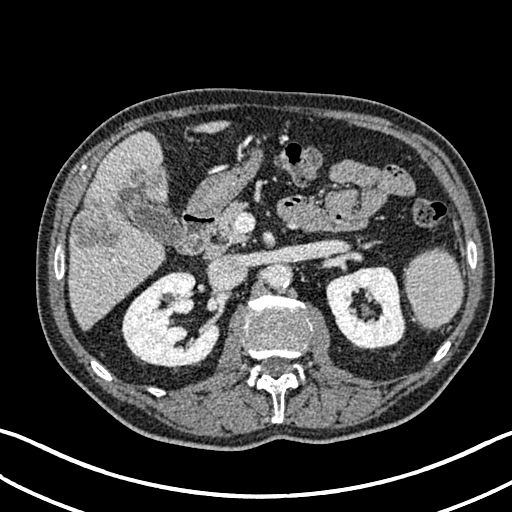 CT. Image size 512x512. Liver. Focal liver lesion at {"x1": 73, "y1": 203, "x2": 118, "y2": 247}, {"x1": 119, "y1": 170, "x2": 162, "y2": 195}.
Kidney at {"x1": 123, "y1": 273, "x2": 218, "y2": 366}, {"x1": 207, "y1": 298, "x2": 217, "y2": 309}, {"x1": 327, "y1": 268, "x2": 403, "y2": 347}.
Liver at {"x1": 196, "y1": 121, "x2": 227, "y2": 132}, {"x1": 70, "y1": 132, "x2": 168, "y2": 329}.